Image size 512x512; Computed tomography 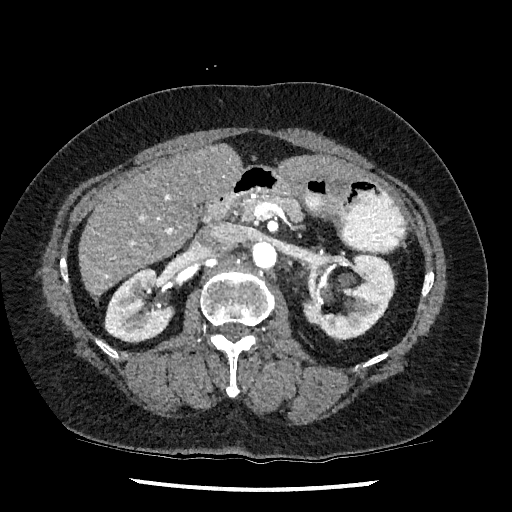
2 kidney regions are located at (x1=105, y1=262, x2=186, y2=341), (x1=304, y1=255, x2=394, y2=338). 2 liver regions appear at (x1=280, y1=157, x2=365, y2=181), (x1=79, y1=146, x2=241, y2=296).